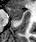
MR, 36x42 px

{"anterior_hippocampus": ["(left=6, top=8, right=23, bottom=20)"]}